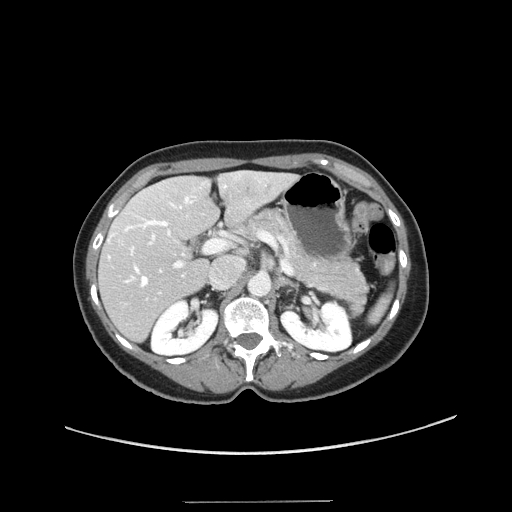 Abdomen, CT, Image size 512x512

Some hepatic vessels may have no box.
14 hepatic vessel regions are bounded by left=109, top=235, right=111, bottom=239; left=123, top=226, right=131, bottom=231; left=171, top=203, right=181, bottom=207; left=202, top=182, right=208, bottom=185; left=141, top=276, right=147, bottom=284; left=135, top=267, right=138, bottom=271; left=205, top=240, right=223, bottom=251; left=175, top=260, right=182, bottom=266; left=150, top=235, right=154, bottom=243; left=131, top=246, right=133, bottom=252; left=140, top=219, right=167, bottom=227; left=185, top=196, right=192, bottom=202; left=123, top=275, right=133, bottom=281; left=168, top=230, right=170, bottom=234.